Abdomen; Field of view 388x388 mm; Slice 176/193; CT slice 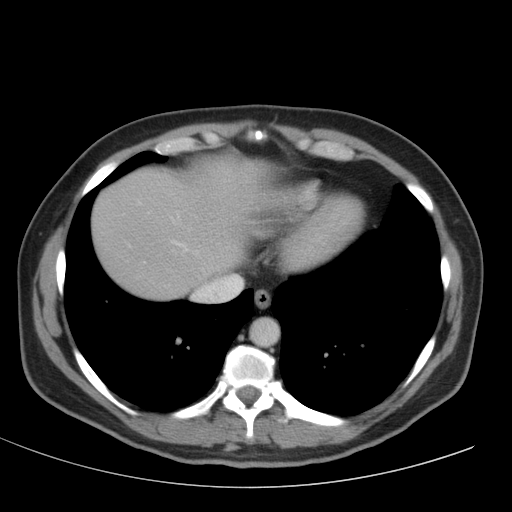

<segmentation>
  <liver>box=[92, 160, 268, 300]</liver>
</segmentation>